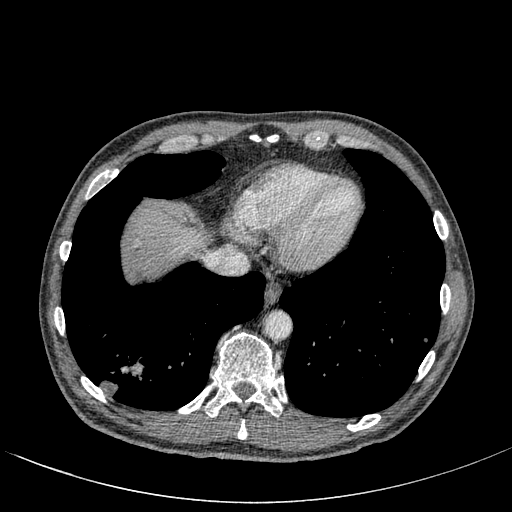 CT scan slice
Segmented structures:
- liver: [123,207,204,276]